Head, Slice 95/155
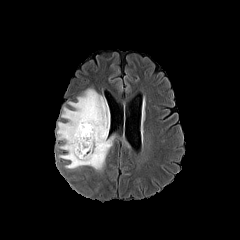
FLAIR magnetic resonance.
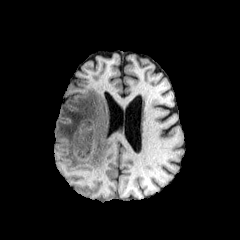
T1-weighted MRI of the same slice.
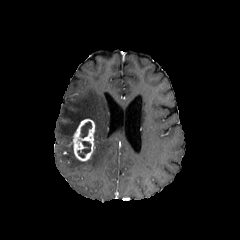
Same slice, post-contrast T1-weighted MRI.
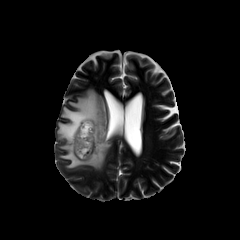
T2-weighted MR.
2 non-enhancing tumor core regions are located at region(79, 121, 91, 137); region(77, 141, 91, 158). The enhancing tumor appears at region(66, 118, 97, 162). The edema appears at region(57, 88, 114, 170).